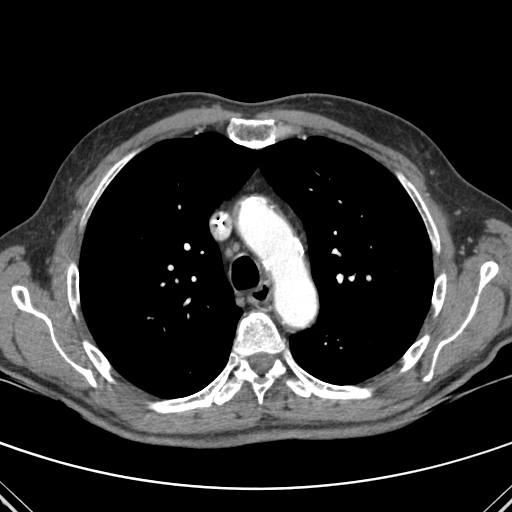 CT slice, Thorax
10 bone regions are located at 67:263:79:315, 432:273:446:315, 88:152:134:208, 423:261:498:381, 149:312:371:413, 11:285:96:386, 399:174:439:252, 228:118:278:148, 83:341:113:381, 400:335:429:371. The lung is located at 79:132:433:398.